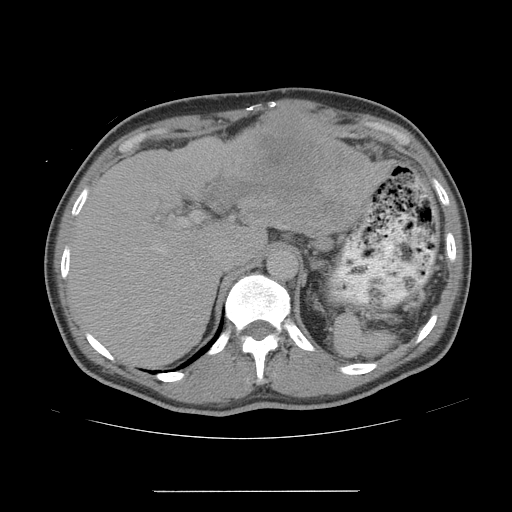
CT scan slice; 512x512 px
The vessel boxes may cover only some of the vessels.
hepatic vessel: box(229, 216, 233, 220); box(147, 240, 165, 253); box(156, 216, 159, 219); box(178, 217, 190, 226); box(180, 252, 181, 253); box(170, 214, 173, 217); box(156, 300, 157, 301); box(190, 210, 203, 222); box(191, 261, 194, 268); box(189, 257, 190, 259) | liver tumor: box(203, 112, 386, 234)